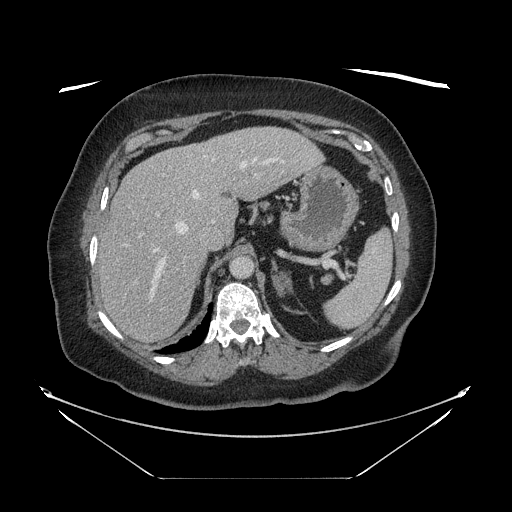
512x512. Computed tomography.
pancreas: left=324, top=274, right=332, bottom=282